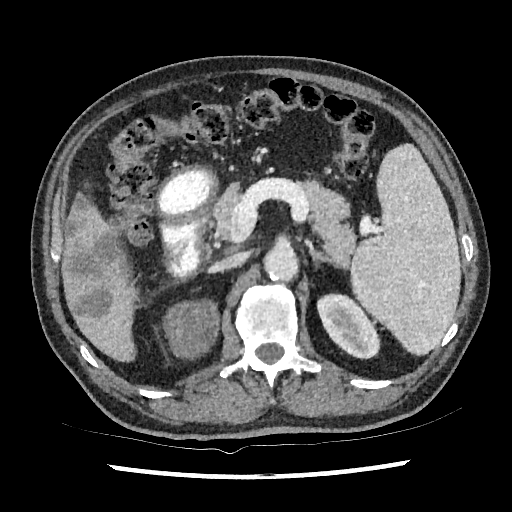
512x512 px | Computed tomography | Abdomen

<segmentation>
  <kidney>box=[317, 294, 379, 358]</kidney>
  <liver>box=[63, 240, 135, 360]; box=[70, 207, 112, 242]; box=[119, 241, 126, 265]</liver>
  <hepatic_lesion>box=[72, 282, 113, 319]; box=[64, 214, 129, 282]; box=[73, 195, 90, 212]</hepatic_lesion>
</segmentation>